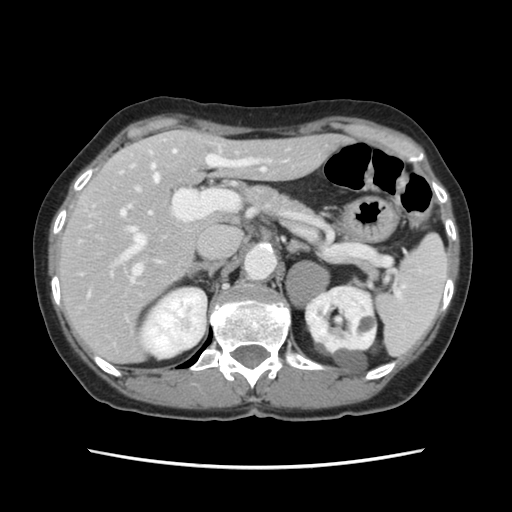

512x512 px, CT slice

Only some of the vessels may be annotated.
12 hepatic vessel regions are located at [x1=206, y1=155, x2=254, y2=166], [x1=120, y1=210, x2=125, y2=215], [x1=173, y1=150, x2=175, y2=152], [x1=151, y1=164, x2=154, y2=168], [x1=122, y1=235, x2=144, y2=259], [x1=128, y1=205, x2=130, y2=207], [x1=268, y1=160, x2=270, y2=161], [x1=132, y1=265, x2=141, y2=280], [x1=149, y1=212, x2=151, y2=214], [x1=129, y1=228, x2=135, y2=231], [x1=154, y1=174, x2=158, y2=181], [x1=131, y1=165, x2=133, y2=166].